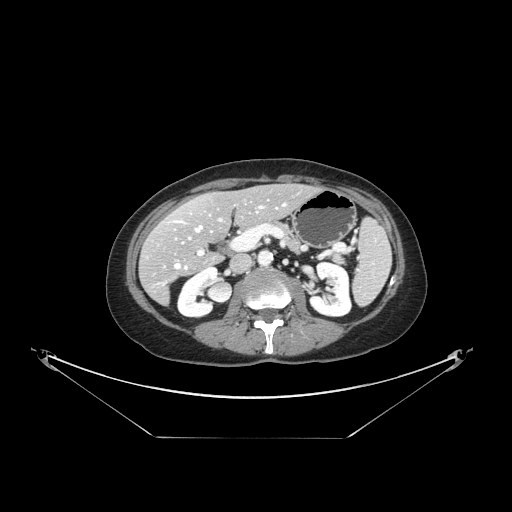 CT. Liver.

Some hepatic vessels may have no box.
Annotated regions:
- hepatic vessel: x1=196, y1=226, x2=201, y2=231; x1=198, y1=251, x2=202, y2=255; x1=260, y1=206, x2=262, y2=208